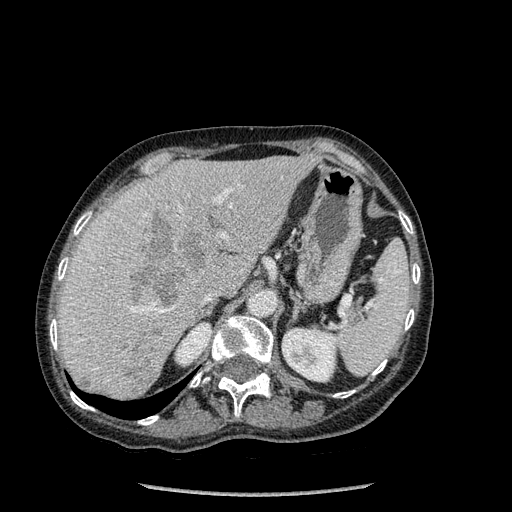
Computed tomography, Liver

The lung lies within (74, 378, 188, 419). 2 kidney regions are bounded by (176, 323, 211, 364), (282, 328, 344, 381). 4 focal liver lesion regions appear at (79, 379, 88, 386), (143, 330, 161, 335), (125, 360, 156, 392), (130, 219, 206, 304). The liver is located at (59, 154, 321, 400). 13 bone regions are located at (404, 309, 414, 330), (218, 372, 270, 417), (371, 359, 386, 375), (333, 390, 355, 398), (74, 211, 91, 235), (412, 263, 420, 283), (190, 371, 209, 387), (57, 257, 68, 280), (399, 211, 412, 233), (50, 319, 57, 349), (70, 391, 94, 410), (138, 415, 158, 425), (212, 316, 273, 364).